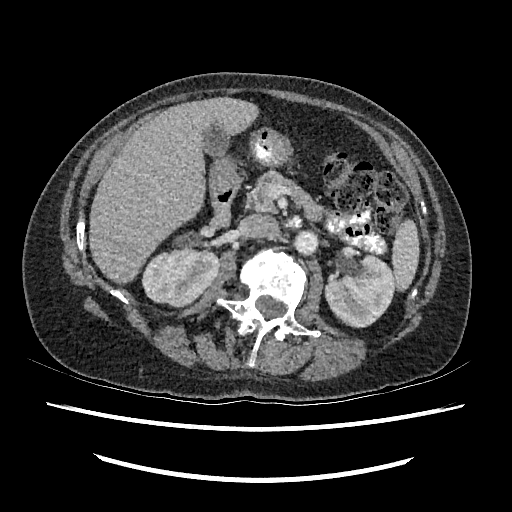
Abdomen, CT scan slice
<segmentation>
  <liver>90, 97, 258, 283</liver>
  <kidney>325, 256, 396, 326; 142, 249, 219, 306</kidney>
</segmentation>